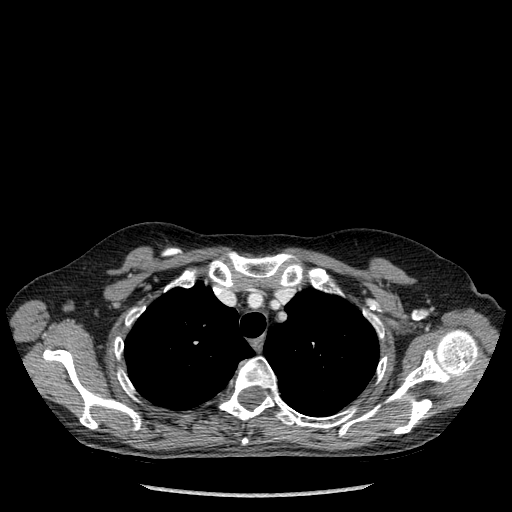 CT image. Thorax. Segmented structures:
• lung: rect(264, 288, 378, 416); rect(124, 282, 265, 410)
• bone: rect(164, 270, 195, 291); rect(43, 349, 141, 430); rect(219, 330, 478, 436); rect(113, 336, 123, 359); rect(117, 369, 136, 399); rect(377, 356, 387, 382); rect(209, 252, 303, 294); rect(365, 313, 384, 338); rect(125, 306, 145, 326); rect(309, 268, 335, 292)